CT image
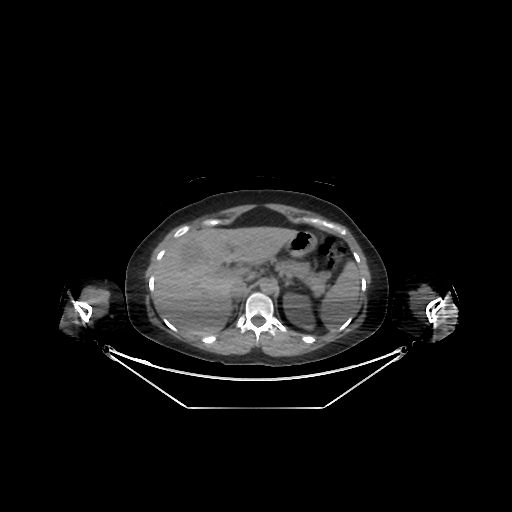
Liver — <box>151,226,296,339</box>.
Kidney — <box>283,292,314,329</box>.